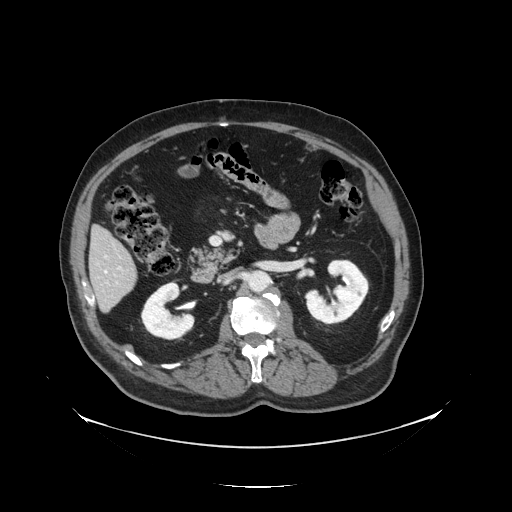 Liver; CT slice
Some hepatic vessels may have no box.
3 hepatic vessel regions are located at <bbox>118, 267, 122, 270</bbox>, <bbox>104, 271, 107, 273</bbox>, <bbox>105, 256, 107, 258</bbox>.